Head. Slice 103 of 155.
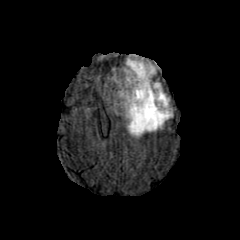
FLAIR MR image.
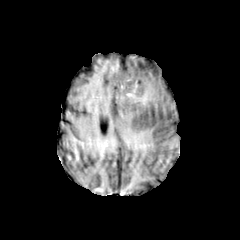
Same slice, T1-weighted magnetic resonance.
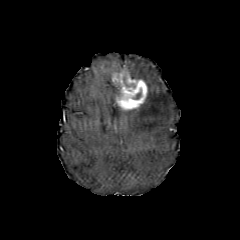
Post-contrast T1-weighted MR of the same slice.
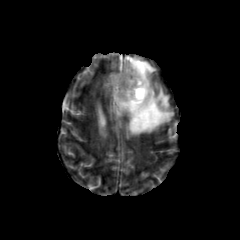
Same slice, T2-weighted magnetic resonance.
Annotated regions:
• enhancing tumor: box(112, 68, 147, 109)
• edema: box(121, 55, 173, 136)